CT scan slice | Slice index 238
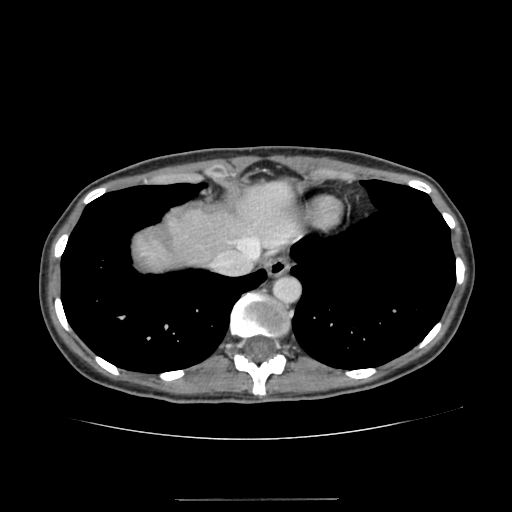
liver: x1=138, y1=183, x2=298, y2=270